Liver; Slice 34/50; CT scan slice 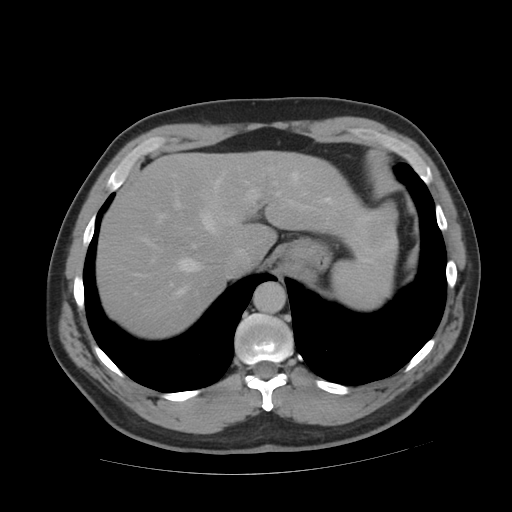

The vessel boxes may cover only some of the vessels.
Hepatic vessel: 142,274,149,277; 143,239,149,243; 273,181,278,185; 324,198,331,202; 160,215,163,217; 202,212,215,232; 276,191,281,194; 177,202,179,205; 215,178,221,191; 175,258,203,272; 176,286,187,294; 291,170,303,184; 286,199,313,208.
Liver tumor: 362,216,393,251.